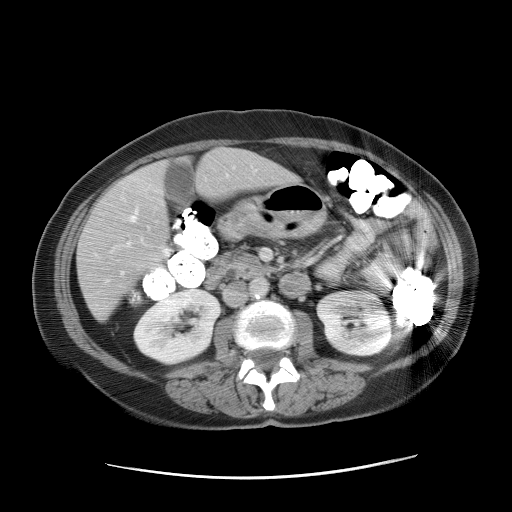
Computed tomography. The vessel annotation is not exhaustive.
hepatic vessel: (141,239,142,240), (121,272,123,274), (226,175,227,176), (130,209,137,221), (127,243,130,246)